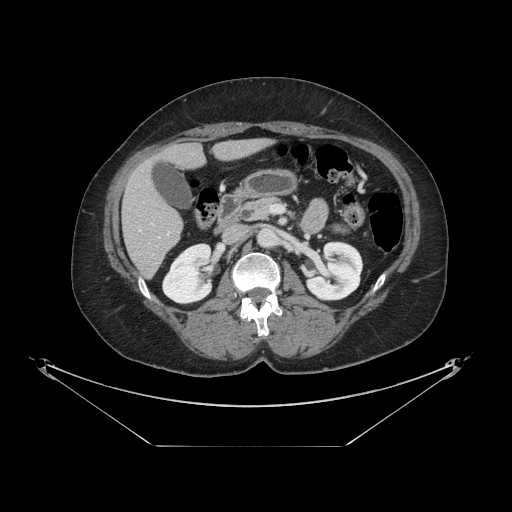

CT slice.

<segmentation>
  <pancreas>(248,197,281,220)</pancreas>
</segmentation>